Abdomen. Field of view 432 mm wide, 0.70 mm slice spacing. CT image. 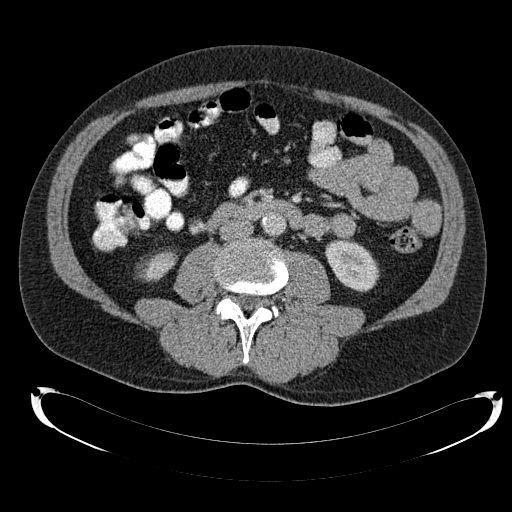 kidney:
  - x1=145, y1=253, x2=173, y2=279
  - x1=326, y1=241, x2=377, y2=290